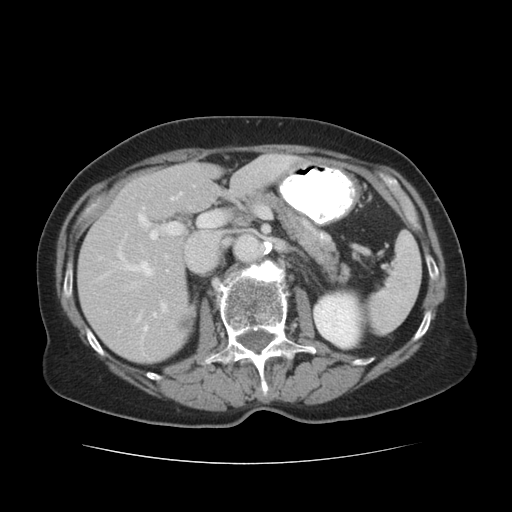

Computed tomography
Segmented structures:
• kidney: (314,294,359,347)
• hepatic lesion: (178,315,192,330)
• bone: (414,310,431,340), (85,327,104,355), (147,373,162,379), (426,254,439,286), (64,264,72,302), (210,255,314,398), (384,175,397,188)
• liver: (77,154,324,362)